Slice 54 of 155
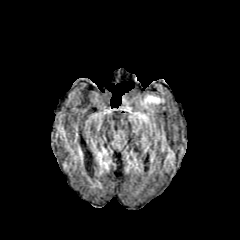
FLAIR magnetic resonance.
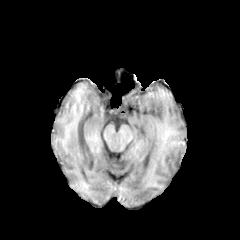
T1-weighted MR image.
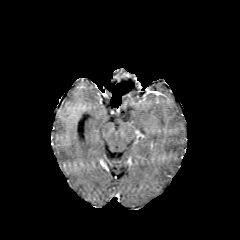
Post-contrast T1-weighted MR image.
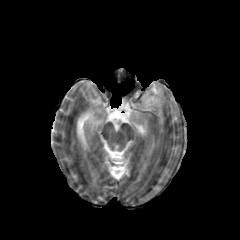
T2-weighted MR.
{
  "edema": [
    "box(145, 96, 158, 102)"
  ]
}